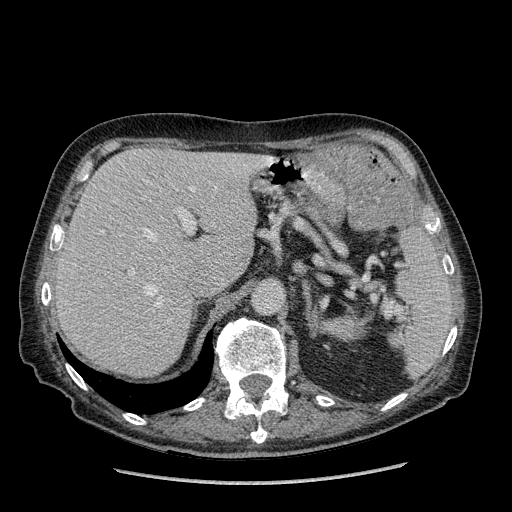
Image size 512x512 | CT image
• liver: (left=56, top=150, right=259, bottom=377)